Image width 400 mm. Slice index 23. CT slice. 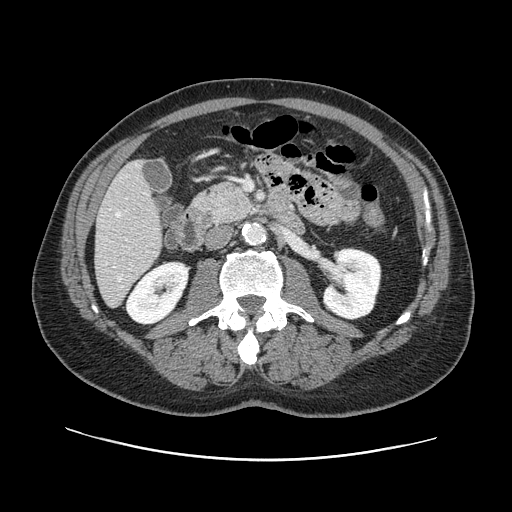

The pancreas appears at 204:181:253:224.